Computed tomography
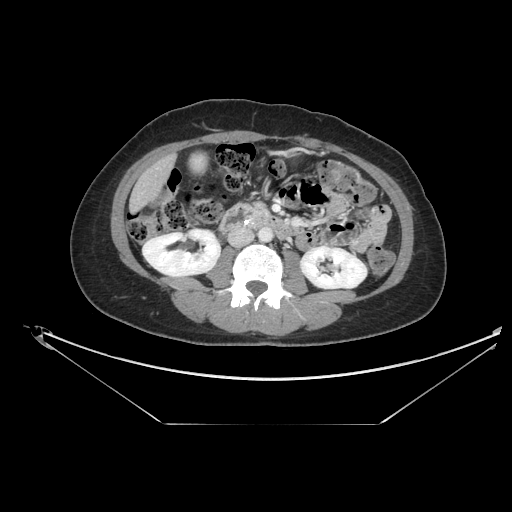
The pancreas lies within (250, 201, 270, 227).